CT, Image size 512x512

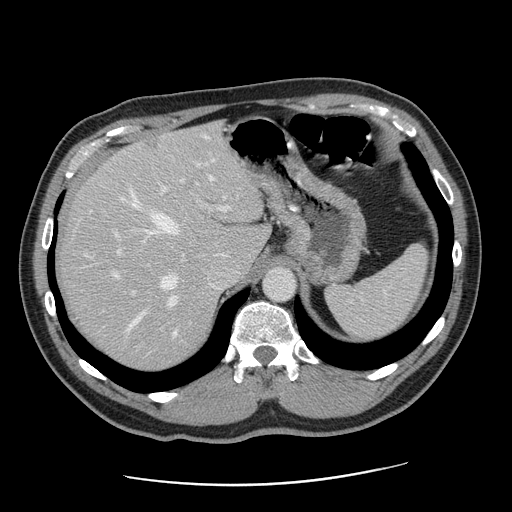
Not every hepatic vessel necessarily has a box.
The top 15 hepatic vessel regions (of 21) appear at [x1=244, y1=247, x2=246, y2=257], [x1=116, y1=233, x2=119, y2=238], [x1=217, y1=206, x2=228, y2=210], [x1=121, y1=197, x2=125, y2=201], [x1=173, y1=331, x2=177, y2=336], [x1=163, y1=186, x2=167, y2=191], [x1=202, y1=244, x2=240, y2=283], [x1=152, y1=212, x2=176, y2=232], [x1=209, y1=175, x2=213, y2=179], [x1=168, y1=297, x2=176, y2=306], [x1=113, y1=271, x2=118, y2=276], [x1=129, y1=191, x2=141, y2=207], [x1=126, y1=314, x2=143, y2=332], [x1=118, y1=249, x2=121, y2=253], [x1=161, y1=275, x2=176, y2=288]. The liver tumor lies within [x1=140, y1=136, x2=161, y2=151].